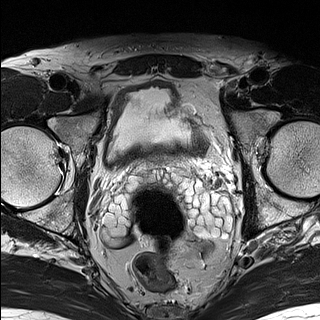
T2-weighted magnetic resonance.
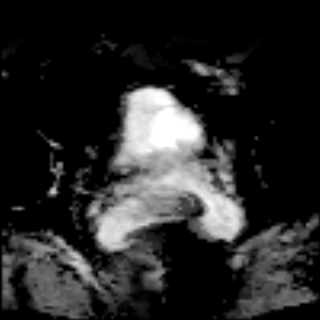
ADC MR image.
{
  "prostate_transition_zone": [
    "[x1=152, y1=152, x2=164, y2=163]"
  ]
}